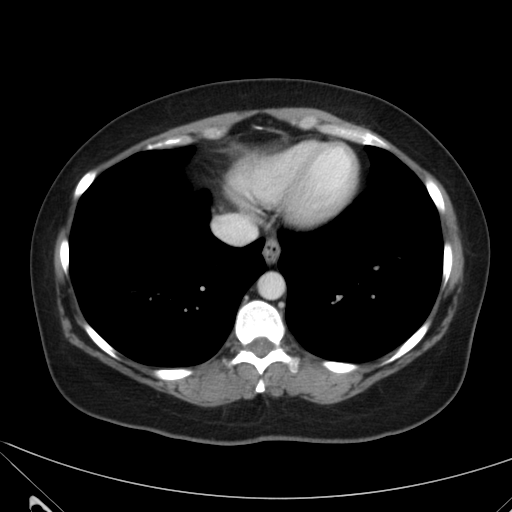

Computed tomography | 512x512

Liver: [230, 160, 283, 194].